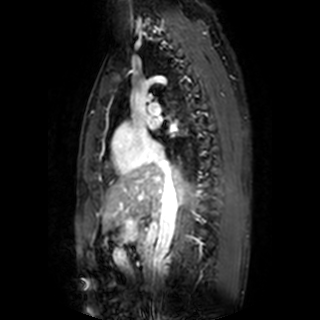
MRI slice, Cardiac
Left atrium: (x1=146, y1=115, x2=159, y2=129).